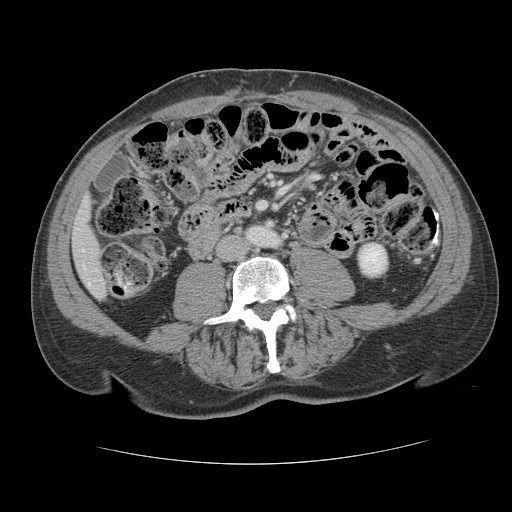
Abdomen, CT
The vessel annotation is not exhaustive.
Hepatic vessel: 82:249:83:250, 88:282:89:284, 83:265:84:268.